CT

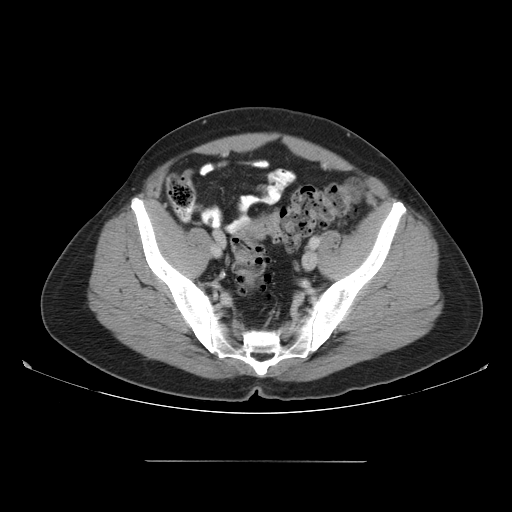
Colon tumor at <bbox>239, 212, 280, 239</bbox>.